FLAIR MRI.
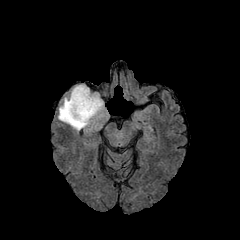
T1-weighted magnetic resonance.
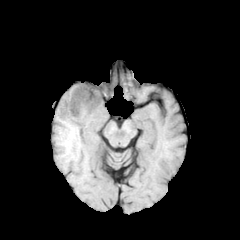
Post-contrast T1-weighted MRI.
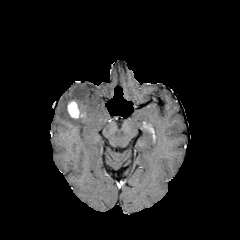
T2-weighted MR image.
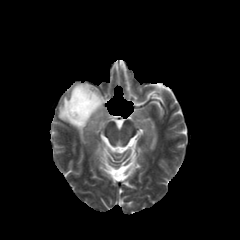
Image size 240x240
Findings:
- enhancing tumor: (x1=66, y1=101, x2=86, y2=118)
- edema: (x1=58, y1=84, x2=104, y2=130)